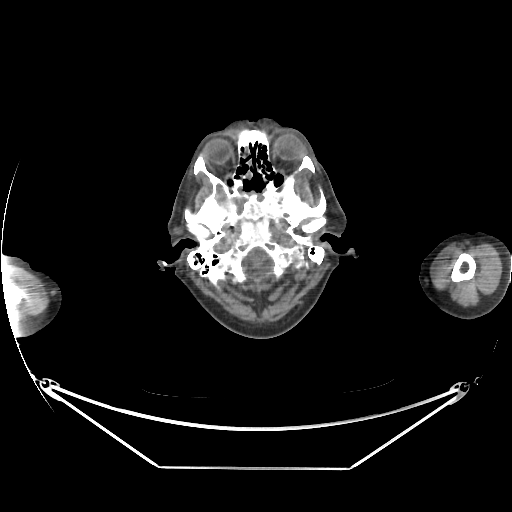

Computed tomography, 512x512 px

Brain: x1=241 y1=246 x2=274 y2=281.